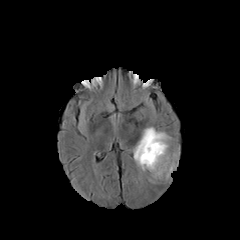
FLAIR MR image.
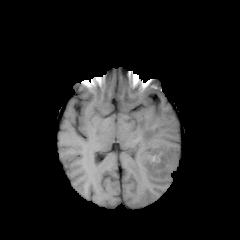
T1-weighted MR of the same slice.
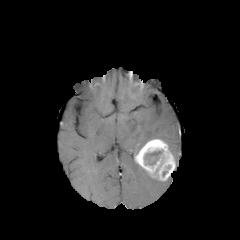
Same slice, post-contrast T1-weighted magnetic resonance.
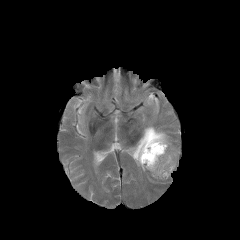
T2-weighted MR image of the same slice.
2 edema regions are located at 173 146 179 164, 131 125 173 152. The enhancing tumor is located at 134 139 175 181. The non-enhancing tumor core is bounded by 147 151 161 160.